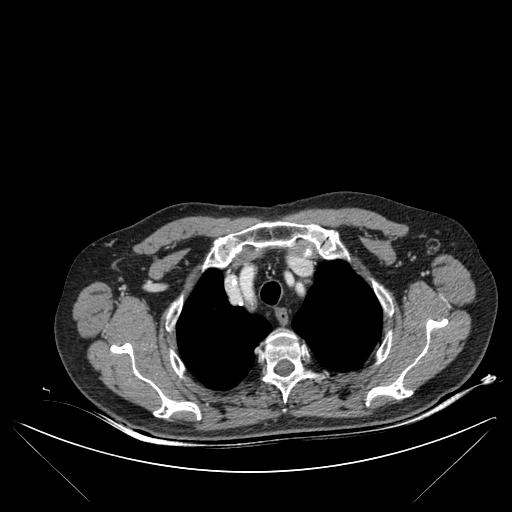

CT
8 bone regions appear at left=377, top=332, right=391, bottom=363; left=167, top=297, right=182, bottom=330; left=373, top=281, right=393, bottom=315; left=205, top=221, right=342, bottom=267; left=261, top=332, right=315, bottom=401; left=366, top=319, right=447, bottom=405; left=110, top=343, right=200, bottom=419; left=170, top=351, right=184, bottom=375. 3 lung regions are bounded by left=261, top=282, right=279, bottom=304; left=292, top=260, right=381, bottom=371; left=176, top=268, right=271, bottom=389.